CT image 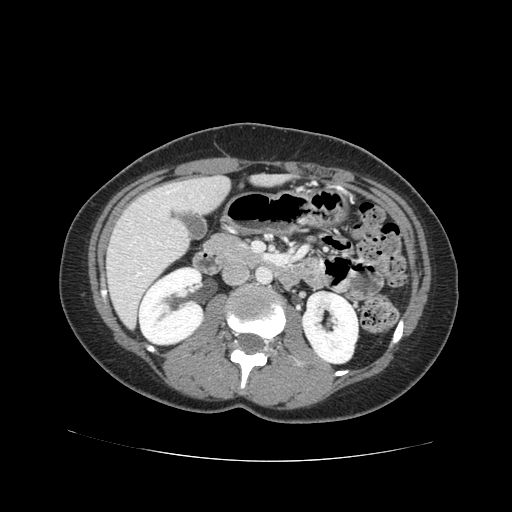 The pancreas is at (206,233,257,265).